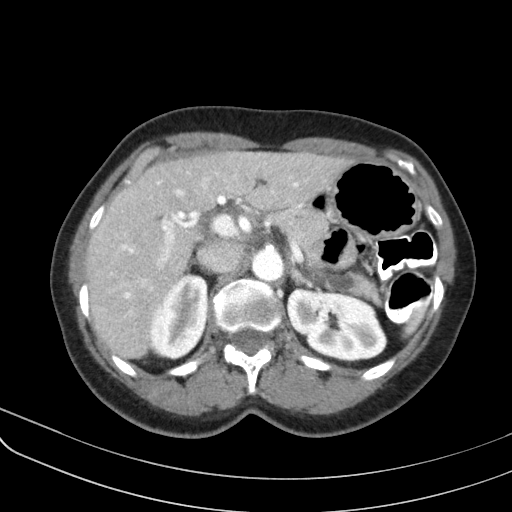
CT.

<segmentation>
  <pancreas>271:207:379:303</pancreas>
  <pancreatic_tumor>304:268:354:289</pancreatic_tumor>
</segmentation>